Abdomen, CT 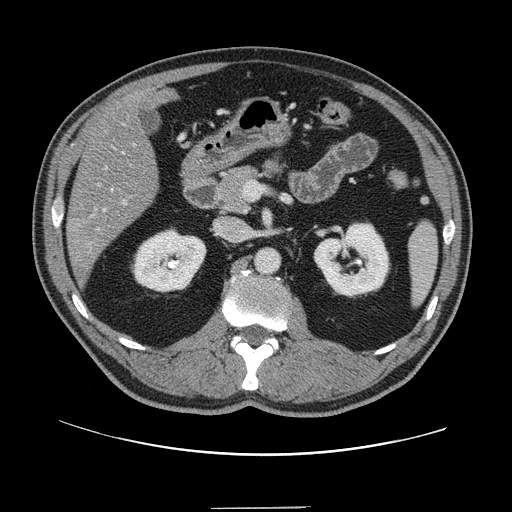
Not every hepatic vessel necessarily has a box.
Liver tumor: 68:213:100:239.
Hepatic vessel: 98:184:100:186, 105:167:107:169, 98:229:99:230, 133:144:135:146, 104:209:106:211, 122:151:124:153, 123:201:126:204.